Image width 240 mm; Brain
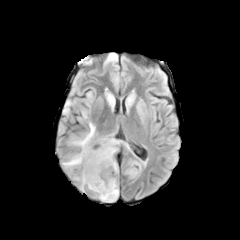
FLAIR magnetic resonance.
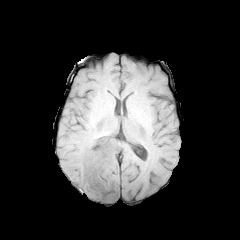
T1-weighted magnetic resonance.
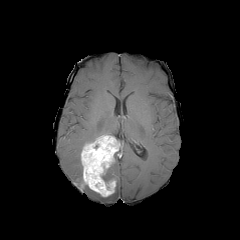
Post-contrast T1-weighted magnetic resonance of the same slice.
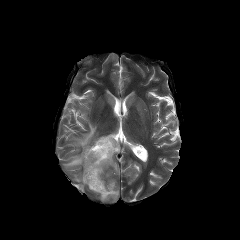
T2-weighted MR of the same slice.
The non-enhancing tumor core lies within 101, 162, 114, 185. 5 edema regions appear at 63, 153, 81, 170; 70, 121, 96, 147; 111, 160, 118, 173; 63, 98, 78, 116; 96, 167, 118, 201. The enhancing tumor is located at 81, 136, 119, 196.